CT slice | Liver

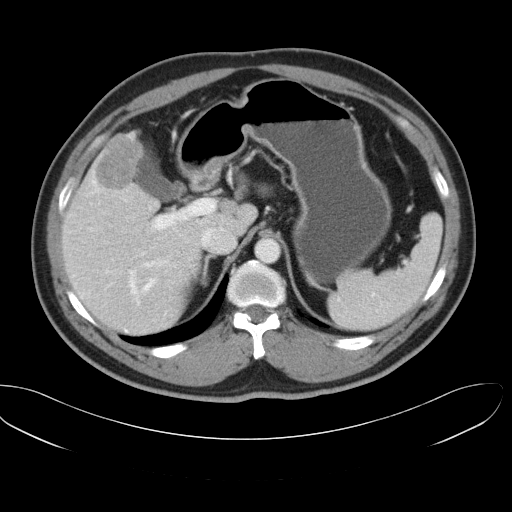

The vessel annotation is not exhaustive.
partial: true
hepatic_vessel:
  # 15 of 16 shown
  - box=[129, 270, 139, 303]
  - box=[154, 220, 176, 230]
  - box=[185, 199, 214, 212]
  - box=[74, 283, 76, 286]
  - box=[143, 259, 167, 267]
  - box=[106, 285, 108, 287]
  - box=[91, 180, 102, 192]
  - box=[92, 171, 94, 173]
  - box=[143, 278, 156, 291]
  - box=[88, 227, 92, 230]
  - box=[205, 229, 212, 232]
  - box=[173, 264, 174, 266]
  - box=[201, 241, 203, 243]
  - box=[141, 252, 144, 255]
  - box=[80, 292, 88, 297]
liver_tumor:
  - box=[95, 134, 142, 189]